CT slice. Image width 438 mm. Slice 404 of 683. Abdomen.
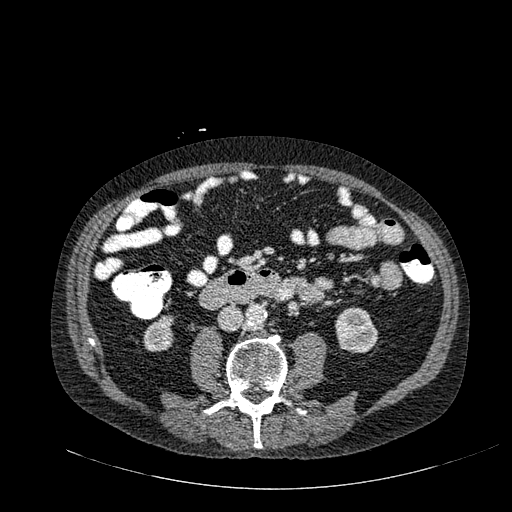

kidney:
  - l=143, t=315, r=173, b=351
  - l=335, t=307, r=377, b=353